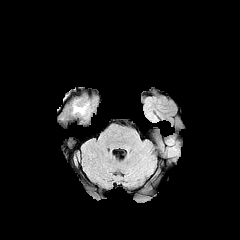
FLAIR MR.
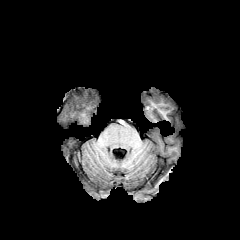
T1-weighted MR.
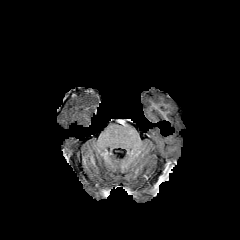
Post-contrast T1-weighted MRI.
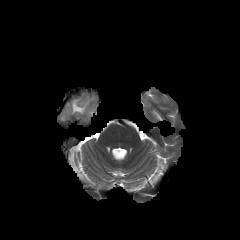
T2-weighted MR.
240x240
{
  "edema": [
    "(x1=72, y1=99, x2=92, y2=118)"
  ]
}